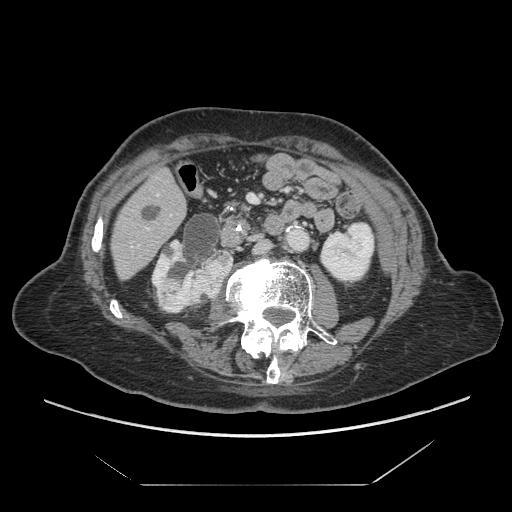

Computed tomography. 512x512.

Pancreas = (left=218, top=196, right=254, bottom=222).